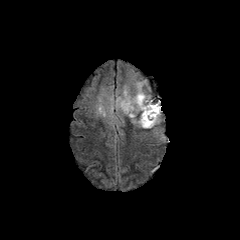
FLAIR MRI.
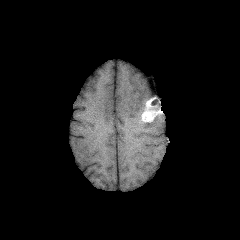
T1-weighted MR.
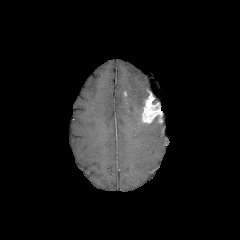
Post-contrast T1-weighted MR image.
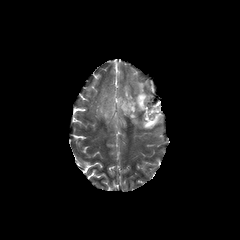
T2-weighted MR image.
Image size 240x240
The enhancing tumor appears at 142 93 161 124. The non-enhancing tumor core lies within 140 94 148 113. The edema lies within 95 80 159 134.